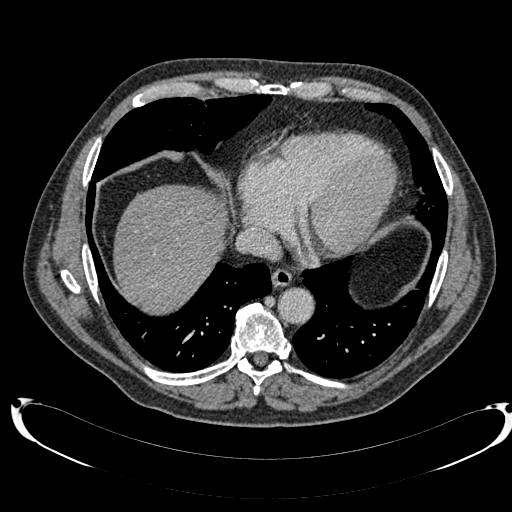

Liver. CT image.
The liver is bounded by bbox=[113, 185, 226, 314].